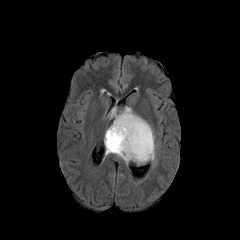
FLAIR MRI.
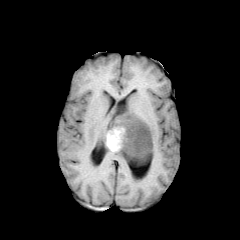
T1-weighted MRI.
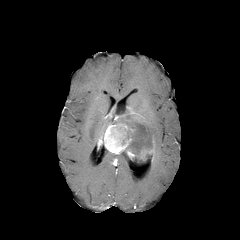
Post-contrast T1-weighted MR image of the same slice.
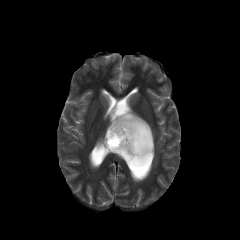
T2-weighted MR.
Head
enhancing_tumor:
  - (104,113,143,159)
  - (140,147,154,158)
edema:
  - (103,105,157,167)
  - (116,155,129,166)
non-enhancing_tumor_core:
  - (120,121,152,165)